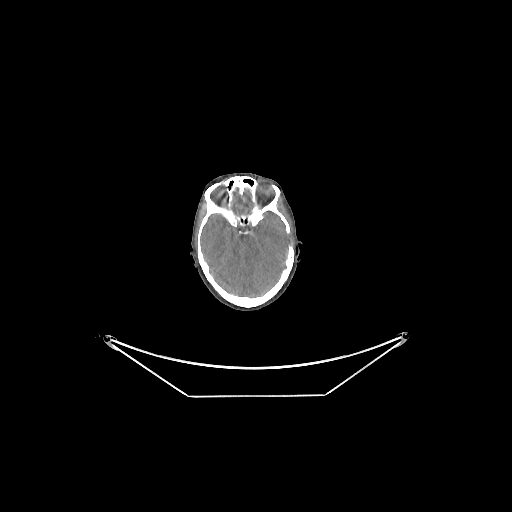 CT scan slice

2 brain regions are bounded by (231,187,253,215), (200,211,290,297).